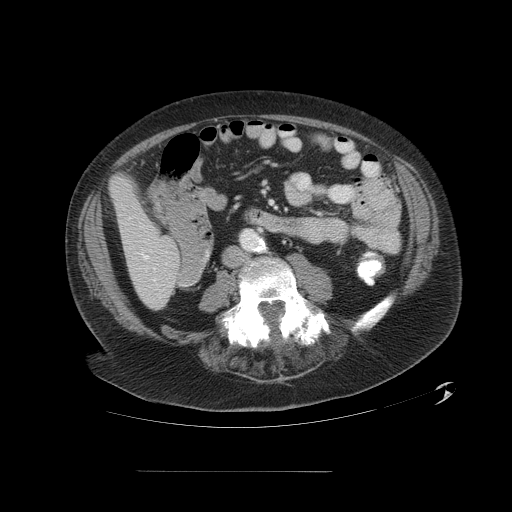 Liver, CT
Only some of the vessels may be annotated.
hepatic vessel: l=153, t=278, r=155, b=280; l=138, t=249, r=147, b=259